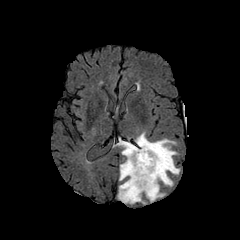
FLAIR magnetic resonance.
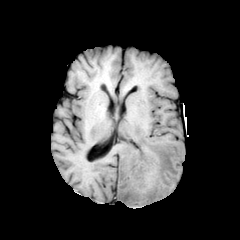
T1-weighted MR of the same slice.
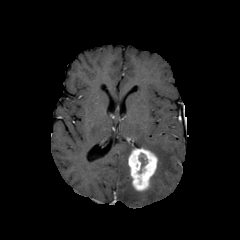
Post-contrast T1-weighted MR.
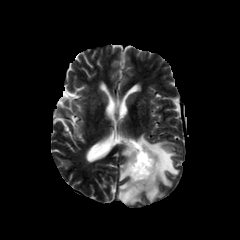
T2-weighted MRI.
240x240
enhancing tumor: bbox=[127, 145, 158, 191] | edema: bbox=[113, 132, 179, 204]